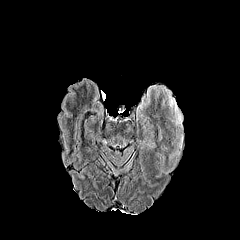
FLAIR MRI.
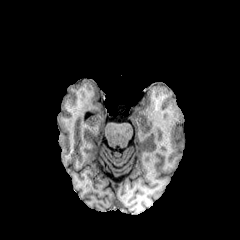
T1-weighted magnetic resonance.
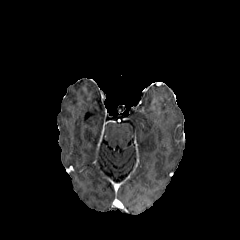
Same slice, post-contrast T1-weighted MRI.
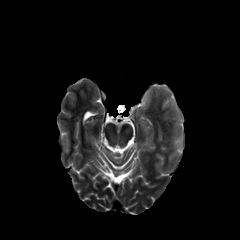
Same slice, T2-weighted magnetic resonance.
240x240.
Annotated regions:
* edema: 168:99:181:124